FLAIR magnetic resonance.
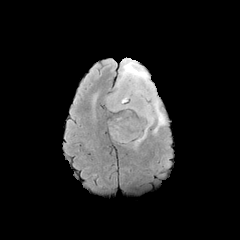
T1-weighted MRI.
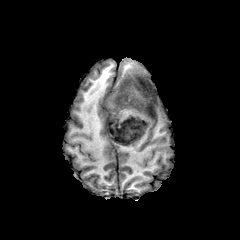
Post-contrast T1-weighted magnetic resonance.
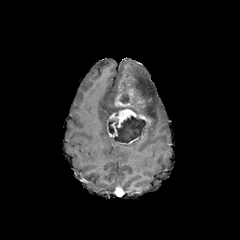
T2-weighted MR.
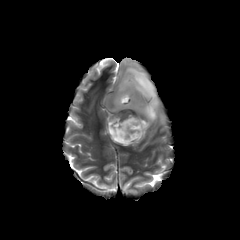
Head; 240x240
Segmented structures:
• non-enhancing tumor core: box=[111, 115, 148, 145]; box=[117, 76, 152, 123]; box=[107, 119, 115, 134]
• enhancing tumor: box=[109, 109, 150, 127]; box=[108, 122, 117, 137]; box=[127, 88, 133, 102]; box=[115, 94, 133, 106]
• edema: box=[130, 123, 152, 145]; box=[116, 58, 165, 132]